Head, Slice index 62, 240x240 px
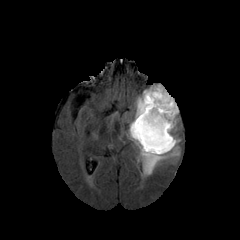
FLAIR MR.
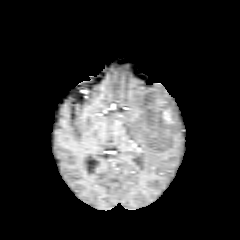
T1-weighted MR.
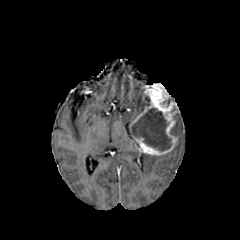
Post-contrast T1-weighted magnetic resonance.
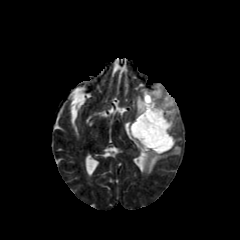
T2-weighted MR image of the same slice.
non-enhancing_tumor_core:
  - (129,108,170,150)
  - (140,96,150,112)
enhancing_tumor:
  - (129,84,178,156)
edema:
  - (139,144,180,175)
  - (133,94,142,120)